CT slice | 512x512 px | Abdomen | Slice 519 of 733 | Field of view 388x388 mm 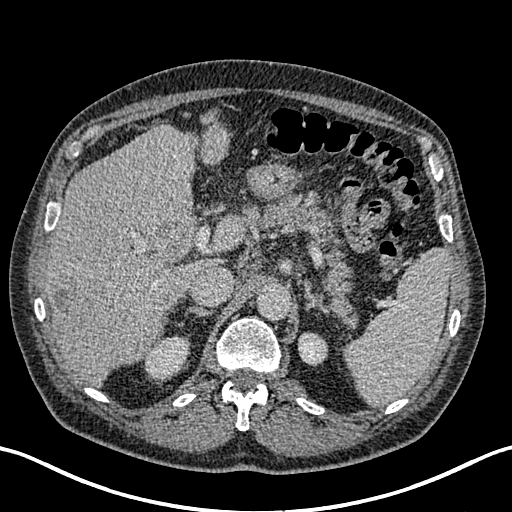
{
  "kidney": [
    "<box>146,337,187,377</box>",
    "<box>299,334,326,363</box>"
  ],
  "liver": [
    "<box>202,116,227,165</box>",
    "<box>214,214,244,247</box>",
    "<box>45,124,223,385</box>"
  ],
  "hepatic_lesion": [
    "<box>147,218,192,266</box>",
    "<box>50,276,85,334</box>",
    "<box>131,343,147,357</box>"
  ]
}